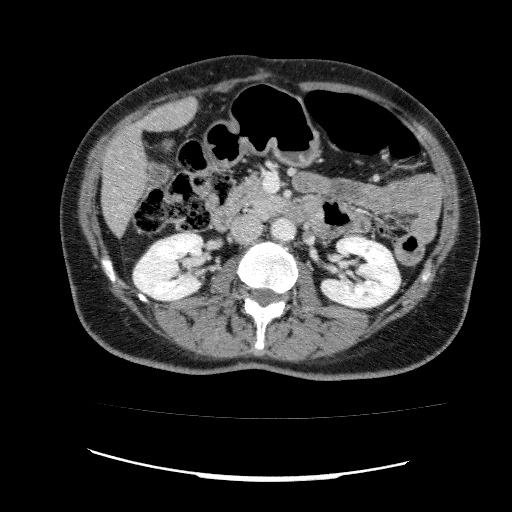 Computed tomography | Liver
<segmentation>
  <liver>bbox(100, 97, 196, 236)</liver>
  <kidney>bbox(133, 233, 202, 300); bbox(322, 237, 399, 307)</kidney>
</segmentation>